FLAIR MR.
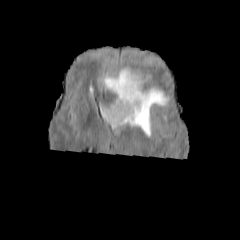
T1-weighted magnetic resonance.
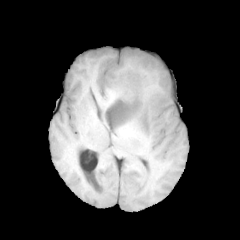
Post-contrast T1-weighted MR image.
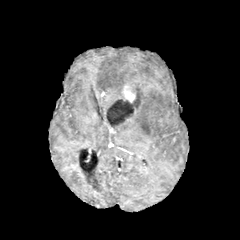
T2-weighted MRI.
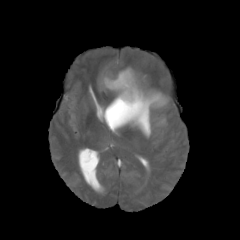
240x240 px
Non-enhancing tumor core = bbox=[132, 99, 141, 109]; bbox=[126, 71, 144, 97]; bbox=[105, 99, 134, 125].
Enhancing tumor = bbox=[121, 83, 135, 102].
Edema = bbox=[110, 71, 171, 136]; bbox=[101, 66, 133, 101].